Computed tomography. Slice 552 of 751.

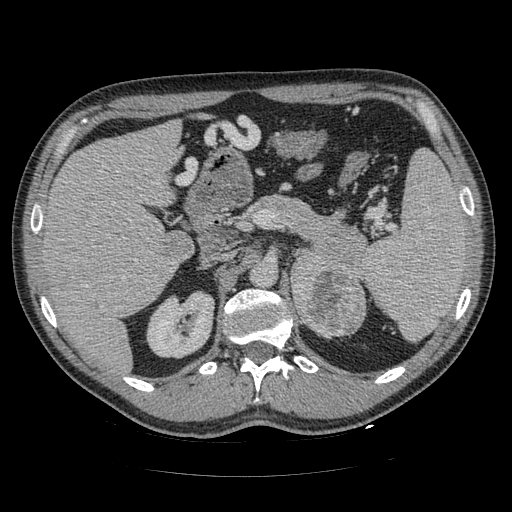

<segmentation>
  <pancreas>(x1=253, y1=195, x2=365, y2=283)</pancreas>
  <pancreatic_tumor>(x1=291, y1=254, x2=366, y2=335)</pancreatic_tumor>
</segmentation>